Computed tomography, Chest 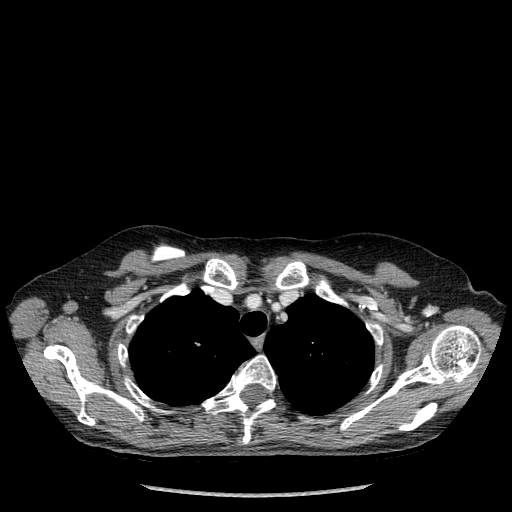
<segmentation>
  <lung>(129, 288, 266, 405), (264, 294, 374, 414)</lung>
  <bone>(299, 417, 332, 423), (366, 321, 383, 345), (43, 344, 170, 425), (202, 258, 238, 292), (340, 325, 481, 430), (275, 261, 309, 293), (160, 283, 189, 301), (202, 355, 275, 443), (367, 364, 382, 393), (399, 403, 437, 430), (126, 315, 143, 333), (315, 278, 344, 304), (117, 343, 127, 366)</bone>
</segmentation>